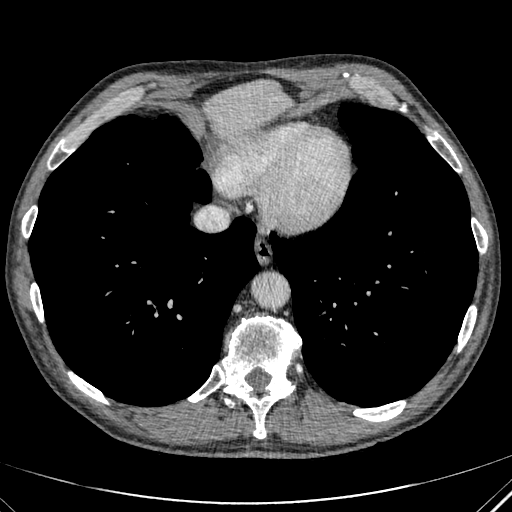
Computed tomography.

Annotated regions:
• liver: 205:79:291:138